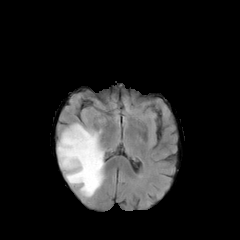
FLAIR MRI.
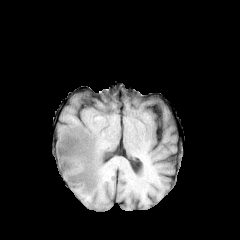
Same slice, T1-weighted MR image.
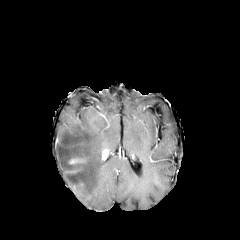
Post-contrast T1-weighted MR image.
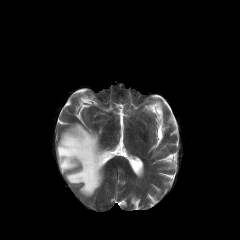
Same slice, T2-weighted magnetic resonance.
Annotated regions:
- edema: (57, 123, 104, 196)
- enhancing tumor: (68, 157, 84, 164)